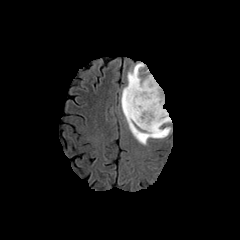
FLAIR magnetic resonance.
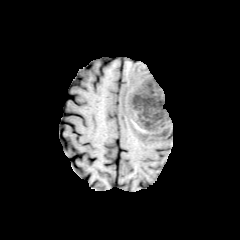
Same slice, T1-weighted MR image.
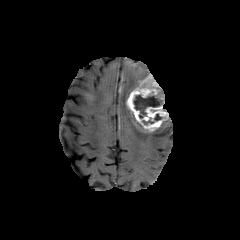
Post-contrast T1-weighted MR image.
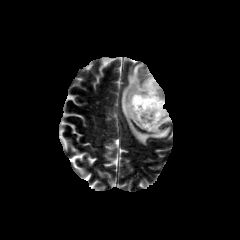
Same slice, T2-weighted MRI.
240x240. Head.
<segmentation>
  <non-enhancing_tumor_core>x1=133, y1=95, x2=161, y2=118</non-enhancing_tumor_core>
  <enhancing_tumor>x1=126, y1=73, x2=170, y2=134</enhancing_tumor>
  <edema>x1=120, y1=62, x2=172, y2=145</edema>
</segmentation>